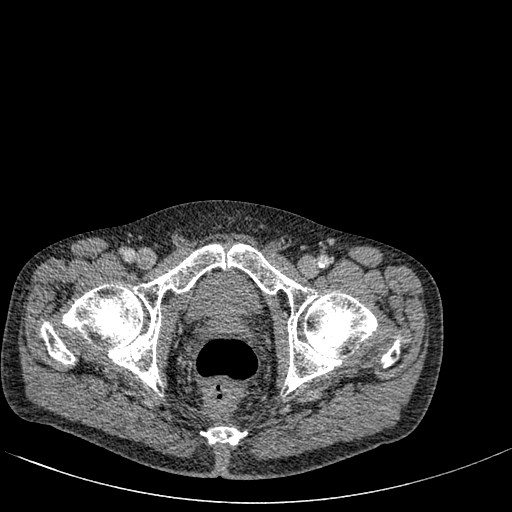 Lower abdomen; CT image

The urinary bladder lies within l=179, t=267, r=264, b=324.